CT, Slice 506 of 560
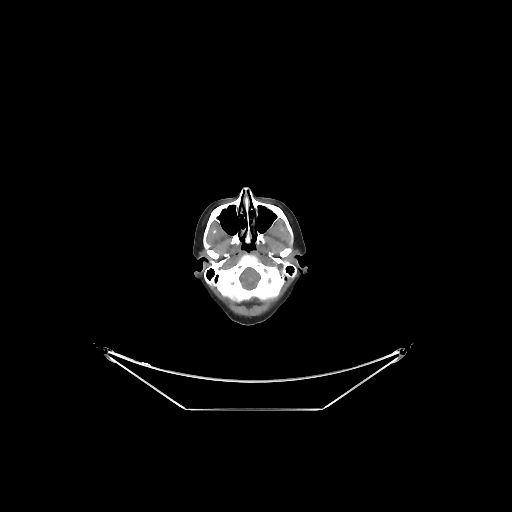
Brain — box(239, 267, 260, 290).